FLAIR MR.
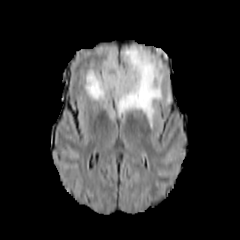
T1-weighted MR image.
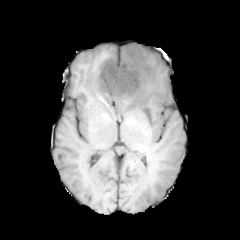
Post-contrast T1-weighted MR image.
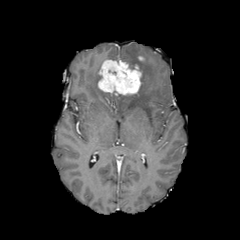
T2-weighted MR image.
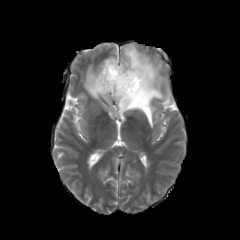
Brain
Non-enhancing tumor core: x1=111, y1=93, x2=131, y2=106.
Enhancing tumor: x1=97, y1=59, x2=141, y2=95.
Edema: x1=84, y1=45, x2=171, y2=127.